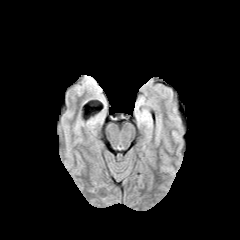
FLAIR magnetic resonance.
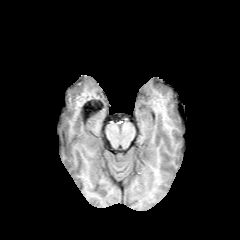
Same slice, T1-weighted magnetic resonance.
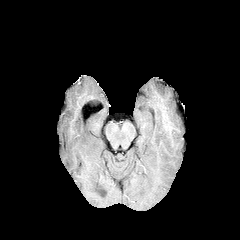
Post-contrast T1-weighted MR of the same slice.
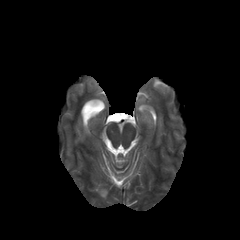
T2-weighted magnetic resonance.
Brain
The edema appears at (136, 95, 145, 105).